Abdomen | CT
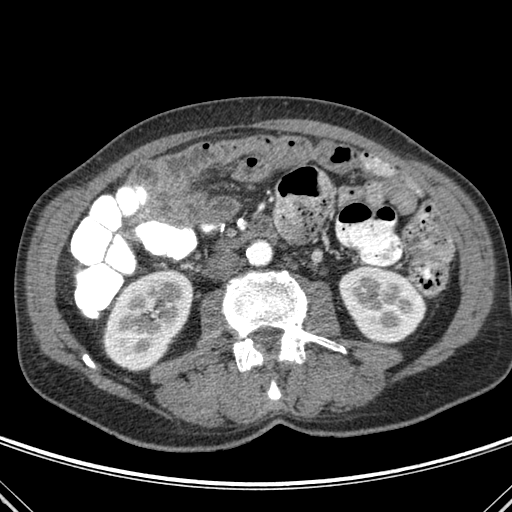

{"kidney": ["340, 267, 424, 341", "104, 274, 192, 369"], "bone": ["223, 271, 345, 371", "267, 378, 280, 400", "83, 355, 95, 368"]}